FLAIR MR.
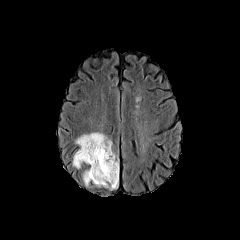
T1-weighted MRI.
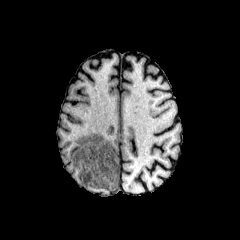
Post-contrast T1-weighted MR.
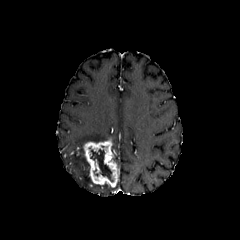
T2-weighted MR.
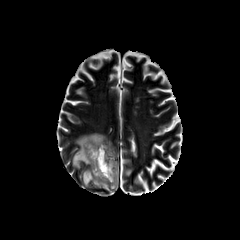
Brain
Segmented structures:
* non-enhancing tumor core: <box>90,149,113,182</box>
* enhancing tumor: <box>83,139,119,187</box>
* edema: <box>72,133,106,169</box>, <box>96,180,118,190</box>, <box>83,171,91,186</box>